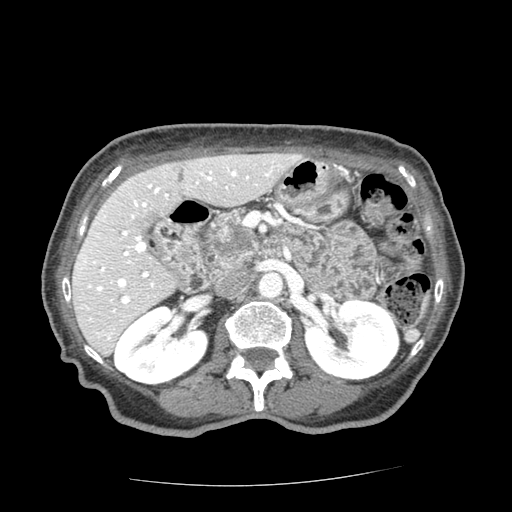 CT slice.

Pancreatic tumor — box=[214, 217, 257, 263].
Pancreas — box=[201, 208, 258, 278].